Liver | Computed tomography | Slice 462/630
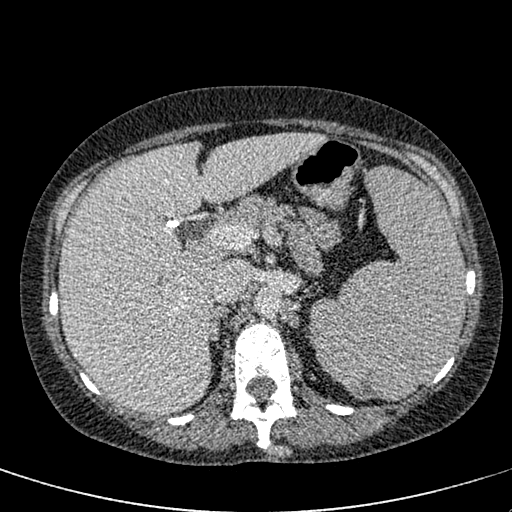
<segmentation>
  <liver>x1=59, y1=134, x2=324, y2=414</liver>
</segmentation>